Field of view 460 mm wide, 2.50 mm slice spacing. CT scan slice. Slice 24 of 81. 512x512 px. 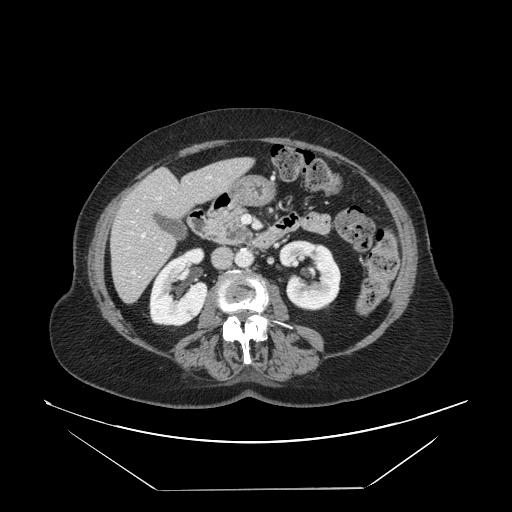

<segmentation>
  <pancreatic_tumor>x1=226, y1=226, x2=248, y2=242</pancreatic_tumor>
  <pancreas>x1=204, y1=206, x2=254, y2=247</pancreas>
</segmentation>